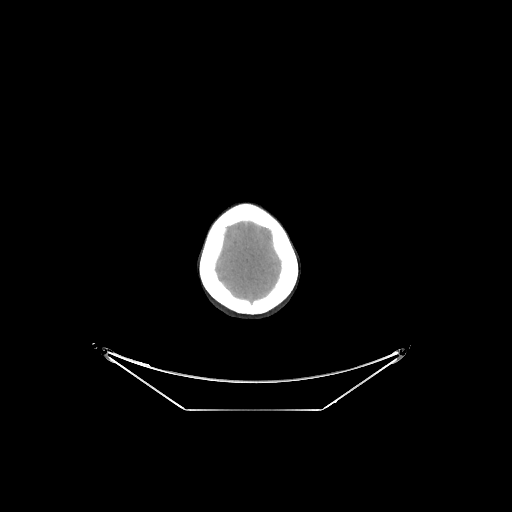

CT scan slice, Brain, Image size 512x512
The brain is bounded by [215,221,281,304].